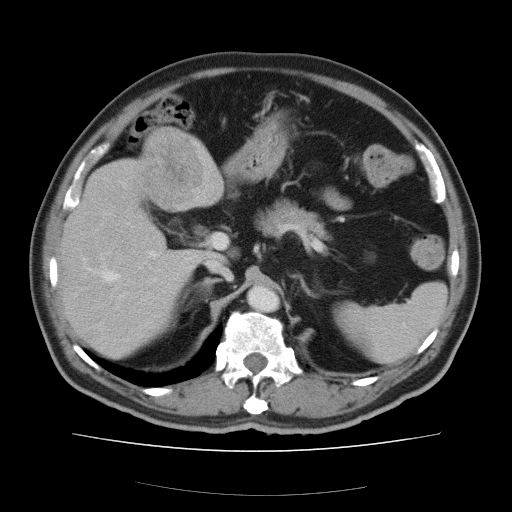
CT image | 512x512 px | Abdomen
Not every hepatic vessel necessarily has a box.
Liver tumor = 140, 132, 201, 189.
Hepatic vessel = 149, 276, 157, 285; 146, 250, 160, 258; 100, 270, 118, 280; 88, 267, 94, 271; 156, 269, 161, 272; 211, 234, 226, 248.